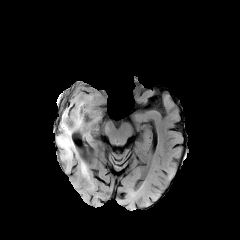
FLAIR MR image.
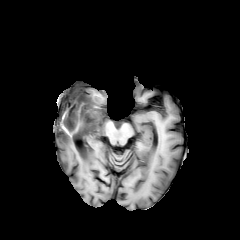
T1-weighted MRI.
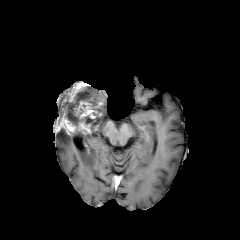
Post-contrast T1-weighted MR image.
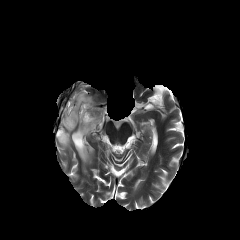
Same slice, T2-weighted magnetic resonance.
Image size 240x240; Brain
2 non-enhancing tumor core regions are bounded by [x1=63, y1=84, x2=101, y2=130], [x1=54, y1=119, x2=63, y2=131]. 3 edema regions appear at [x1=79, y1=88, x2=102, y2=114], [x1=56, y1=131, x2=75, y2=167], [x1=80, y1=162, x2=88, y2=176]. 3 enhancing tumor regions are located at [x1=74, y1=101, x2=95, y2=119], [x1=58, y1=116, x2=75, y2=133], [x1=78, y1=122, x2=91, y2=133].